Field of view 411x411 mm. CT scan slice. Liver.

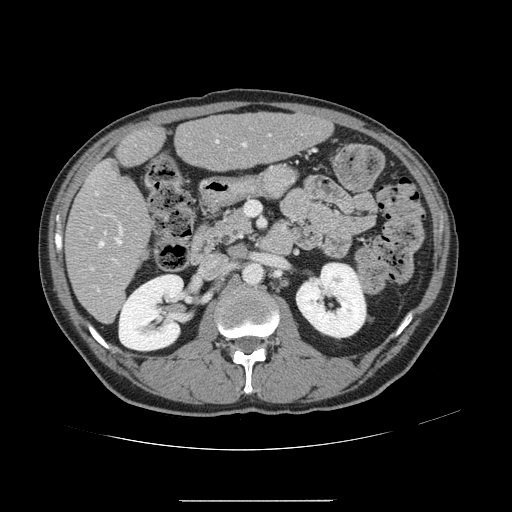 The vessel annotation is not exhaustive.
Segmented structures:
- hepatic vessel: x1=99, y1=241, x2=103, y2=246; x1=243, y1=143, x2=245, y2=146; x1=90, y1=267, x2=93, y2=269; x1=95, y1=192, x2=97, y2=194; x1=92, y1=179, x2=93, y2=184; x1=216, y1=140, x2=217, y2=142; x1=106, y1=213, x2=113, y2=217; x1=104, y1=231, x2=105, y2=233; x1=114, y1=260, x2=117, y2=262; x1=115, y1=225, x2=122, y2=244